FLAIR MR image.
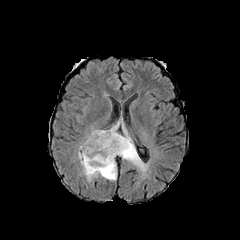
T1-weighted MR.
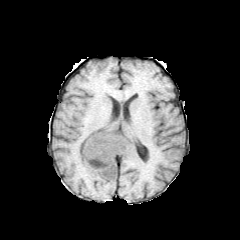
Post-contrast T1-weighted MR.
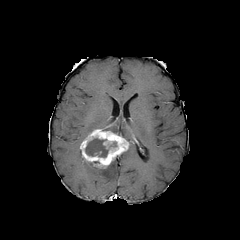
T2-weighted MR.
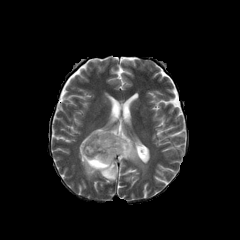
Brain | Image size 240x240
Findings:
• enhancing tumor: [80,129,131,168]
• non-enhancing tumor core: [86,138,107,156]
• edema: [100,116,147,171], [78,146,117,181]